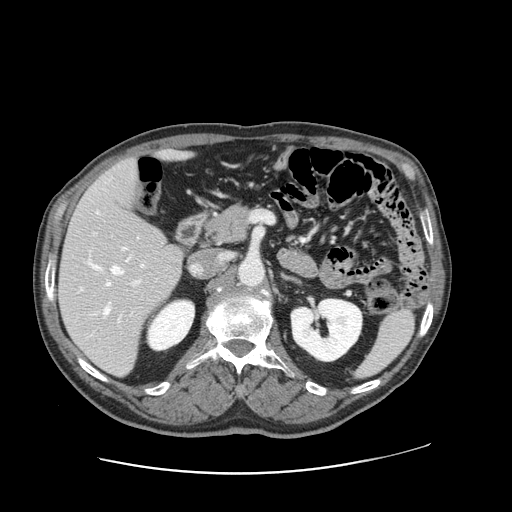
Abdomen. CT.
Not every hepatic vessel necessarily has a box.
hepatic vessel: [128, 257, 129, 259], [107, 282, 110, 284], [133, 281, 138, 284], [80, 288, 82, 290], [141, 265, 143, 266], [89, 263, 100, 269], [112, 266, 122, 274], [122, 247, 126, 249], [104, 308, 108, 314]